Field of view 427x427 mm, CT slice, Slice 21 of 81, Image size 512x512

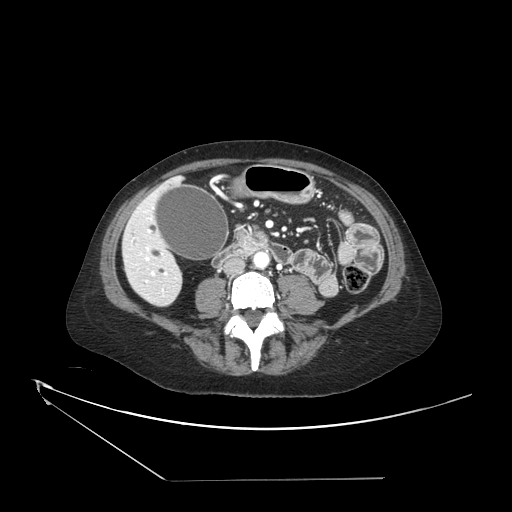 pancreas: x1=235, y1=227, x2=268, y2=256